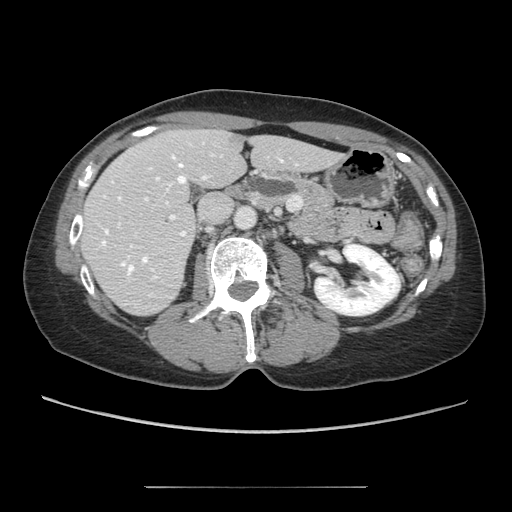 CT | Abdomen | Image size 512x512
<segmentation>
  <pancreatic_tumor>242, 176, 297, 197</pancreatic_tumor>
  <pancreas>239, 169, 334, 213</pancreas>
</segmentation>